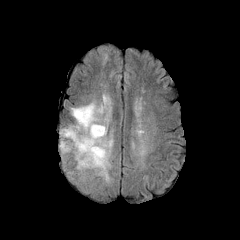
FLAIR MRI.
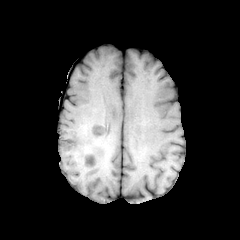
T1-weighted MR image.
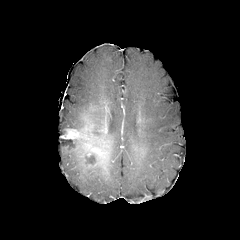
Same slice, post-contrast T1-weighted MRI.
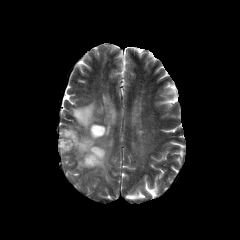
T2-weighted MRI of the same slice.
Brain | 240x240 px
non-enhancing tumor core: left=61, top=128, right=71, bottom=139; left=69, top=116, right=109, bottom=168; left=98, top=117, right=107, bottom=133 | edema: left=59, top=88, right=113, bottom=181 | enhancing tumor: left=64, top=130, right=77, bottom=139